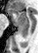
MRI | Hippocampus

The posterior hippocampus is bounded by (left=17, top=27, right=28, bottom=37). The anterior hippocampus is bounded by (left=10, top=9, right=28, bottom=26).